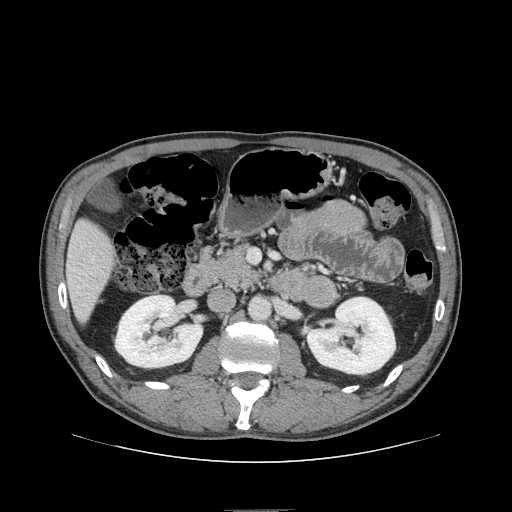
Abdomen, CT scan slice
pancreas:
  - x1=199, y1=244, x2=260, y2=289